FLAIR MR image.
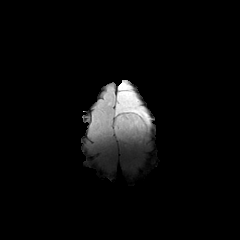
T1-weighted MR image.
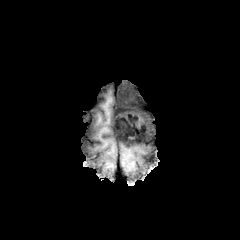
Post-contrast T1-weighted magnetic resonance.
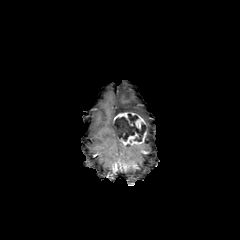
T2-weighted MRI.
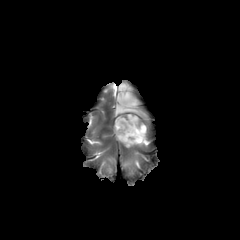
Image size 240x240.
- enhancing tumor: x1=118, y1=131, x2=146, y2=144; x1=113, y1=112, x2=146, y2=129
- non-enhancing tumor core: x1=113, y1=113, x2=147, y2=141
- edema: x1=116, y1=81, x2=148, y2=122